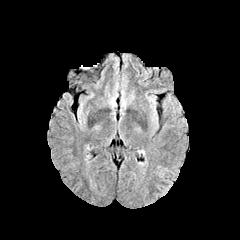
FLAIR MR image.
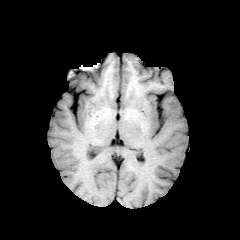
T1-weighted magnetic resonance.
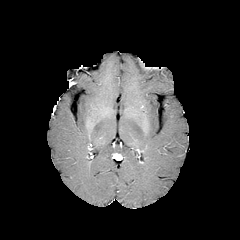
Post-contrast T1-weighted MRI.
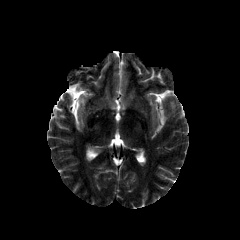
T2-weighted MRI.
edema: bbox=[149, 98, 157, 124]